Brain, 240x240 px, Slice 72/155
FLAIR magnetic resonance.
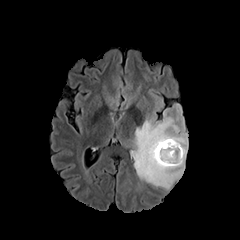
T1-weighted MR.
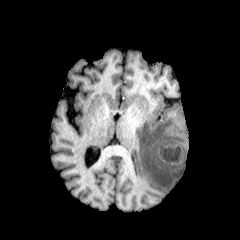
Post-contrast T1-weighted MRI.
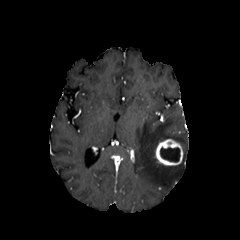
T2-weighted MR.
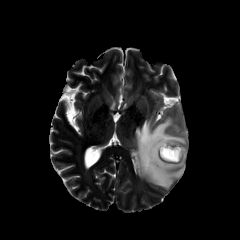
Annotated regions:
* enhancing tumor: <box>156,139,183,165</box>
* non-enhancing tumor core: <box>160,146,180,162</box>
* edema: <box>133,112,188,189</box>